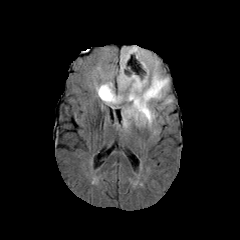
FLAIR MR.
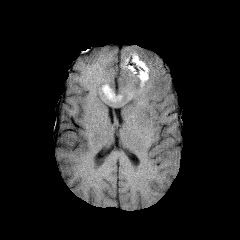
T1-weighted magnetic resonance.
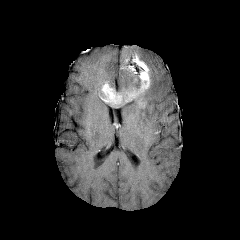
Same slice, post-contrast T1-weighted MR image.
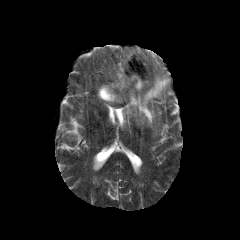
T2-weighted MRI of the same slice.
240x240 px | Brain
Edema: bounding box 123,59,171,128; 114,50,141,89.
Non-enhancing tumor core: bounding box 131,95,145,108; 111,88,132,107; 133,58,144,90.
Enhancing tumor: bounding box 124,62,149,101; 100,84,122,104.